Slice index 111. 240x240 px.
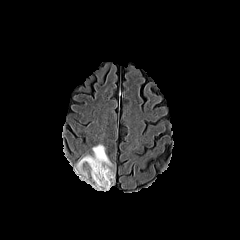
FLAIR magnetic resonance.
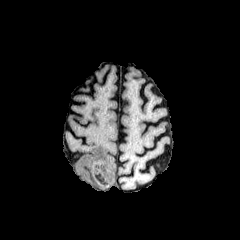
T1-weighted magnetic resonance of the same slice.
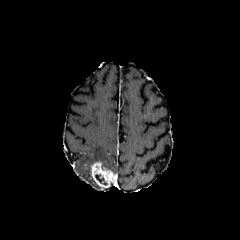
Post-contrast T1-weighted MRI.
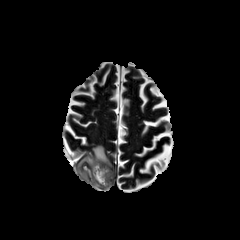
T2-weighted MRI of the same slice.
- enhancing tumor: 89:161:115:188
- edema: 77:145:111:170
- non-enhancing tumor core: 95:173:108:185